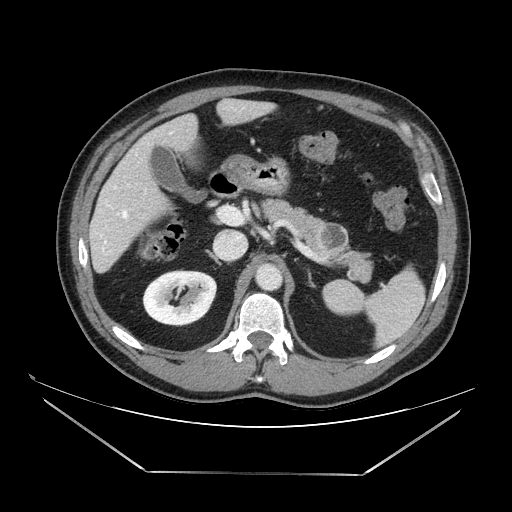
CT slice
Findings:
* pancreas: [258,198,374,282]
* pancreatic tumor: [316,223,349,256]